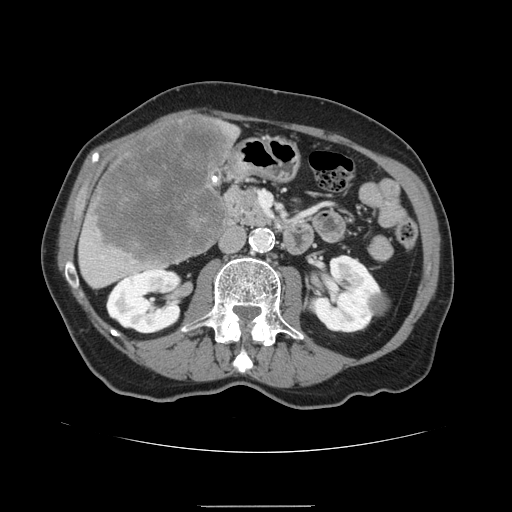 CT slice.

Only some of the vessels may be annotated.
Liver tumor = rect(89, 117, 229, 265).